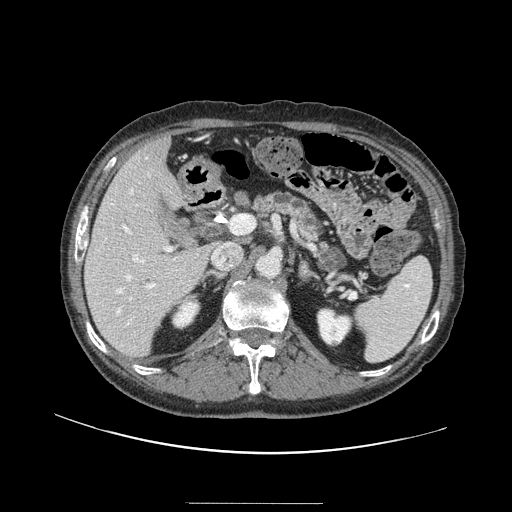

CT image
Annotated regions:
• pancreas: l=252, t=192, r=323, b=242; l=321, t=244, r=344, b=268